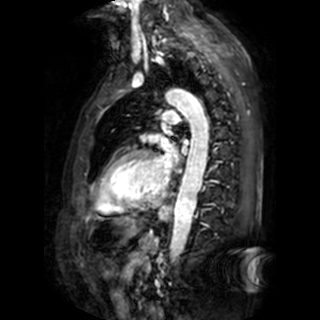 MR
{
  "left_atrium": [
    "x1=161, y1=138, x2=177, y2=173"
  ]
}